CT. 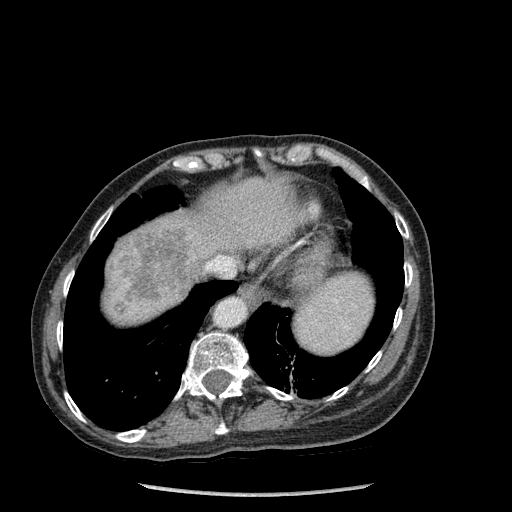

<segmentation>
  <lung>[244,168,404,398], [63,186,237,430]</lung>
  <liver_lesion>[126,229,188,298]</liver_lesion>
  <bone>[404,262,412,286], [64,392,85,422], [359,176,369,188], [327,387,347,400], [395,213,408,238], [215,422,228,434], [393,308,402,329], [175,332,250,403], [56,321,62,348], [63,270,74,295], [266,387,292,400], [116,429,145,442], [90,208,112,241], [365,351,381,372]</bone>
  <liver>[147,263,168,280], [101,176,309,324]</liver>
</segmentation>